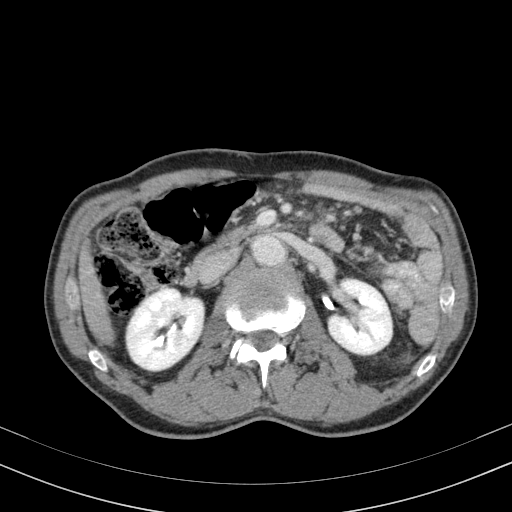 Computed tomography
{
  "kidney": [
    "x1=329, y1=280, x2=391, y2=353",
    "x1=127, y1=289, x2=203, y2=369"
  ],
  "liver": [
    "x1=78, y1=241, x2=115, y2=350"
  ]
}